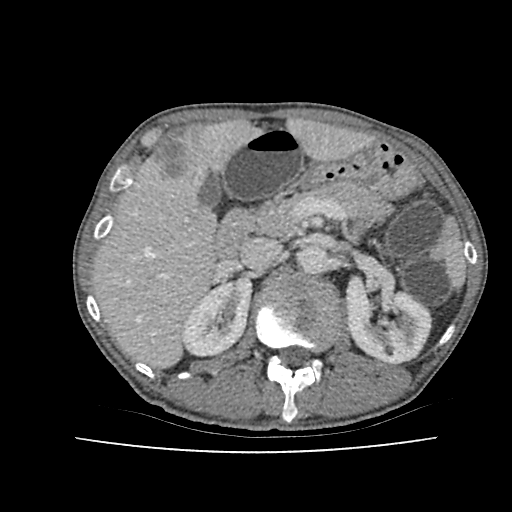 CT.
Liver — 95, 122, 256, 364; 290, 121, 369, 157.
Kidney — 347, 278, 429, 362; 183, 279, 250, 355.
Liver lesion — 152, 137, 191, 178.